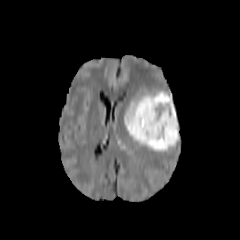
FLAIR MR.
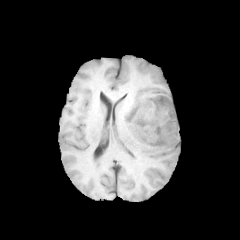
T1-weighted MR image.
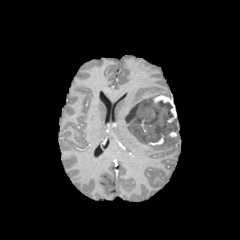
Post-contrast T1-weighted MR image.
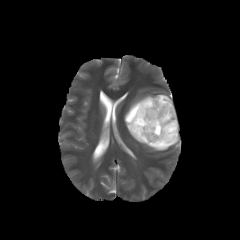
T2-weighted magnetic resonance of the same slice.
edema: x1=125 y1=87 x2=169 y2=118, x1=146 y1=146 x2=168 y2=151, x1=124 y1=119 x2=146 y2=144 | enhancing tumor: x1=148 y1=133 x2=164 y2=145, x1=169 y1=131 x2=178 y2=137, x1=154 y1=94 x2=176 y2=123 | non-enhancing tumor core: x1=125 y1=96 x2=178 y2=147